Slice 75/155. 240x240 px.
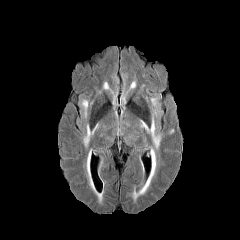
FLAIR MR image.
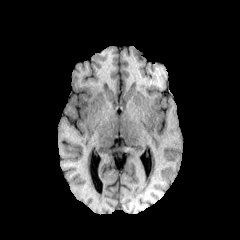
Same slice, T1-weighted MRI.
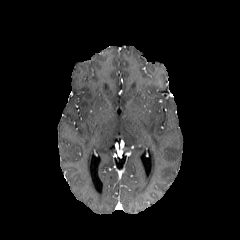
Post-contrast T1-weighted MR image.
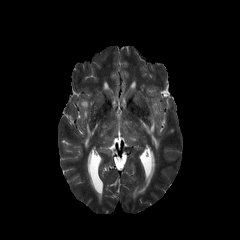
T2-weighted MRI.
Segmented structures:
- edema: rect(141, 118, 160, 149); rect(131, 149, 156, 201); rect(86, 150, 103, 203); rect(82, 100, 88, 118); rect(83, 124, 98, 147)